240x240.
FLAIR MRI.
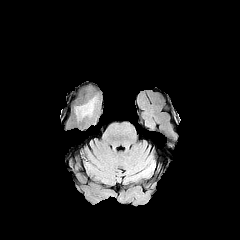
T1-weighted magnetic resonance.
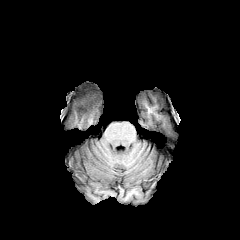
Post-contrast T1-weighted MRI.
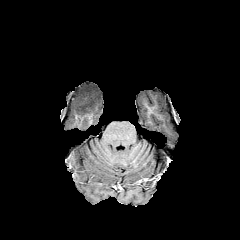
T2-weighted magnetic resonance.
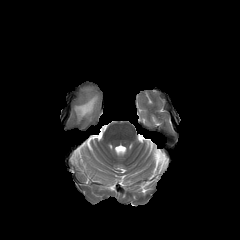
The edema appears at {"x1": 76, "y1": 97, "x2": 97, "y2": 119}.